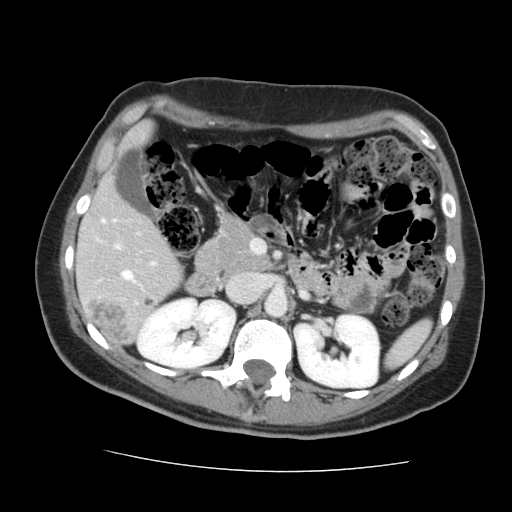

Liver, CT, 512x512 px
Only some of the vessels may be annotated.
Hepatic vessel: bounding box x1=122, y1=271, x2=134, y2=282; x1=101, y1=220, x2=104, y2=222; x1=115, y1=245, x2=119, y2=248; x1=151, y1=262, x2=154, y2=265.
Liver tumor: bounding box x1=89, y1=299, x2=128, y2=341.